512x512 | Abdomen | CT 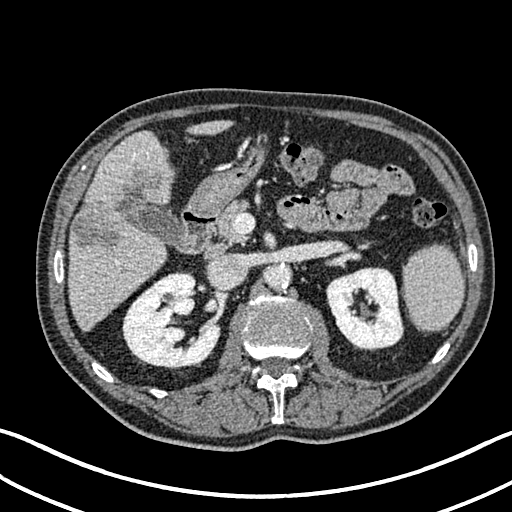 Liver lesion — [120, 170, 162, 208], [74, 202, 119, 248].
Kidney — [123, 274, 219, 366], [206, 300, 216, 310], [327, 268, 402, 348].
Liver — [69, 131, 172, 330], [192, 121, 231, 134].